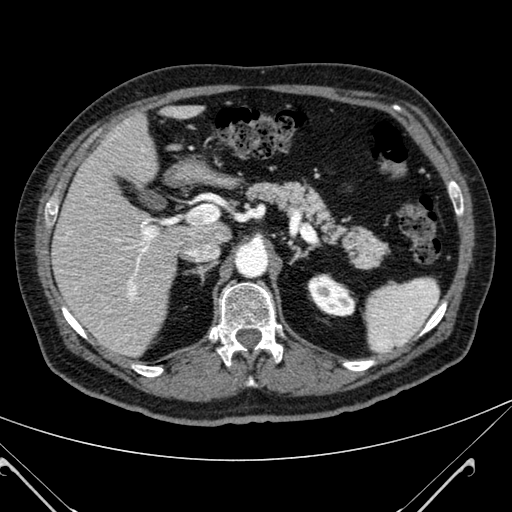 CT scan slice. 512x512.

The kidney lies within 309, 276, 353, 315. 2 liver regions are located at 168, 104, 201, 117; 50, 116, 225, 354.